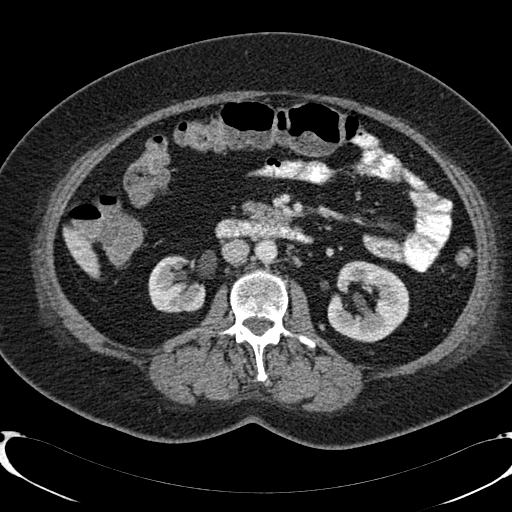 CT scan slice | Image size 512x512
Kidney: bounding box <bbox>328, 262, 407, 340</bbox>, <bbox>149, 257, 204, 311</bbox>.
Liver: bounding box <bbox>63, 227, 98, 275</bbox>.